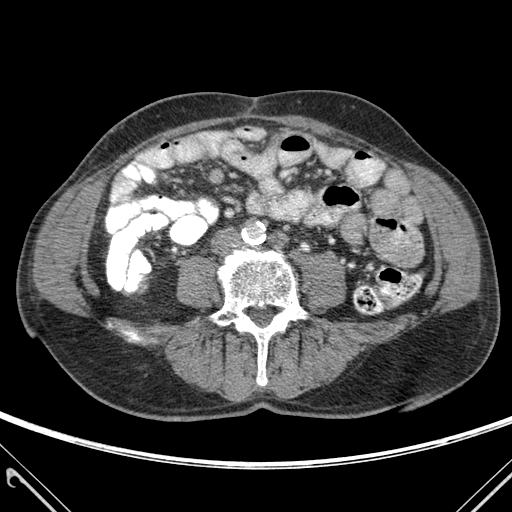 Computed tomography
2 bone regions are bounded by <bbox>125, 332, 139, 339</bbox>, <bbox>211, 250, 306, 385</bbox>.